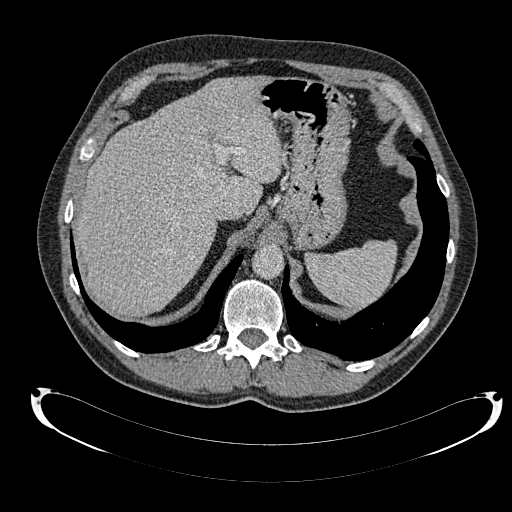

CT scan slice
{"liver": ["x1=75, y1=75, x2=282, y2=316"]}